Computed tomography 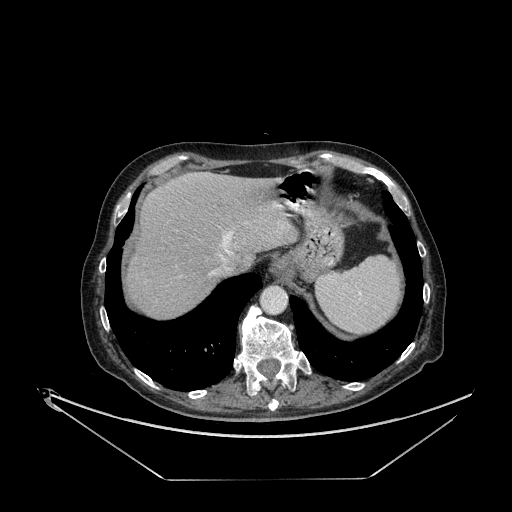
Liver: (127,173,295,317).